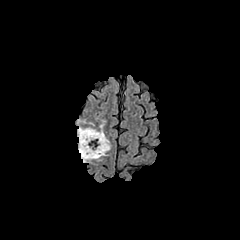
FLAIR MR.
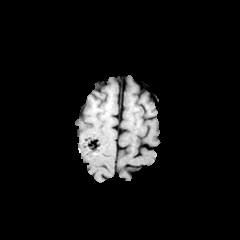
Same slice, T1-weighted magnetic resonance.
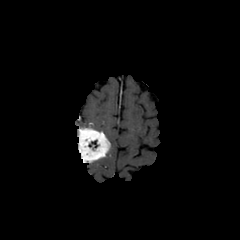
Post-contrast T1-weighted magnetic resonance.
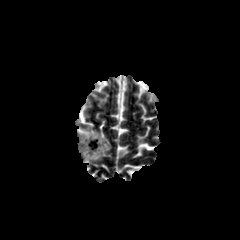
Same slice, T2-weighted magnetic resonance.
Edema: bounding box 82:119:103:131.
Non-enhancing tumor core: bounding box 89:140:97:148.
Enhancing tumor: bounding box 77:126:109:162.